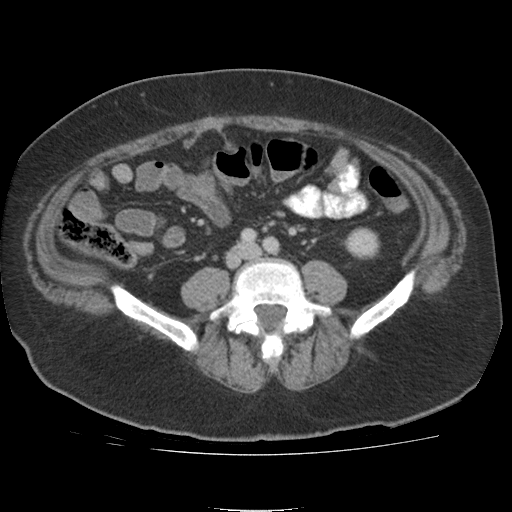

CT scan slice; Abdomen

kidney:
  - {"x1": 350, "y1": 232, "x2": 373, "y2": 253}